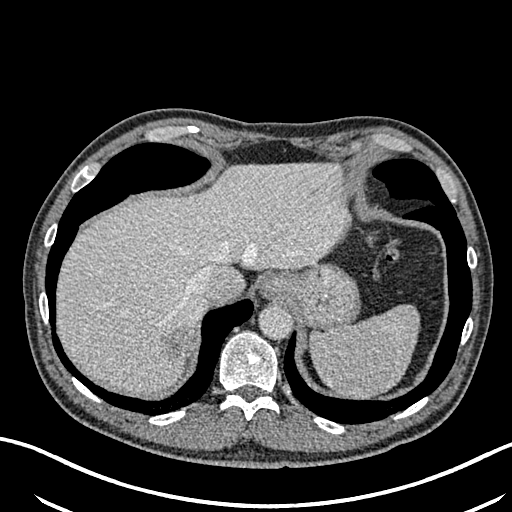
CT slice. 512x512 px.
Hepatic lesion = bbox=[160, 329, 184, 356].
Liver = bbox=[57, 162, 348, 392].